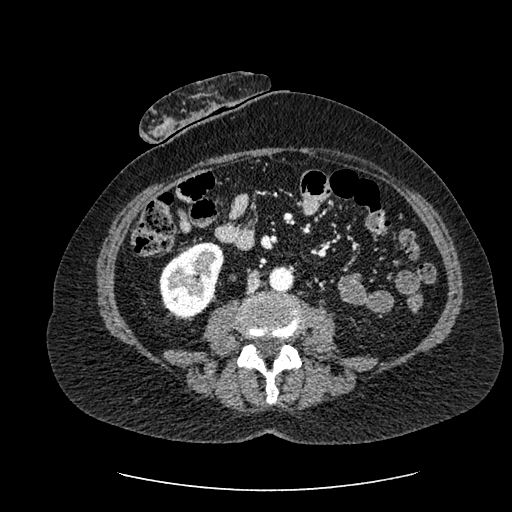 CT scan slice
Kidney at box=[160, 243, 222, 317].